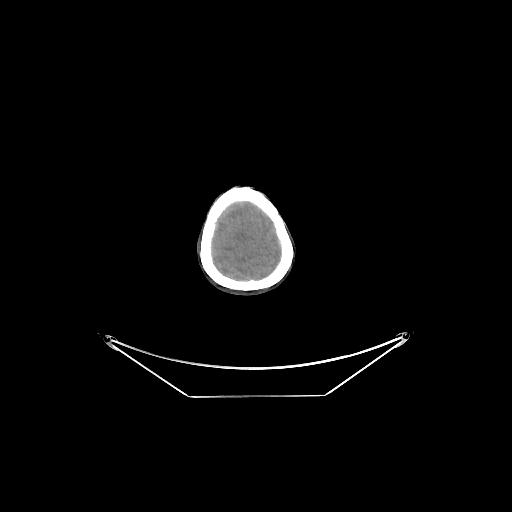
512x512; CT image
- brain: x1=212, y1=202, x2=280, y2=280